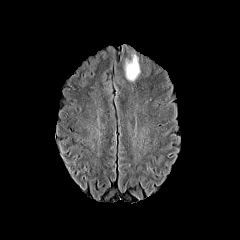
FLAIR MR.
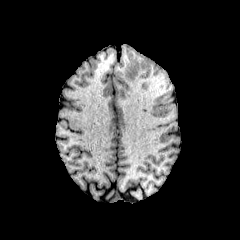
T1-weighted magnetic resonance.
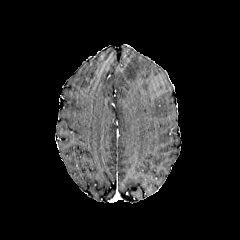
Post-contrast T1-weighted MR.
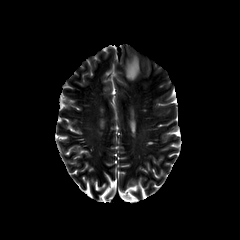
T2-weighted MR of the same slice.
Brain.
Edema: bounding box [x1=124, y1=55, x2=141, y2=79].